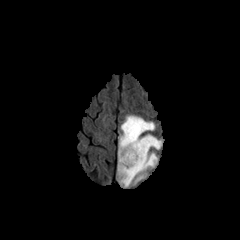
FLAIR MR.
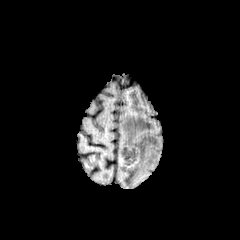
T1-weighted magnetic resonance of the same slice.
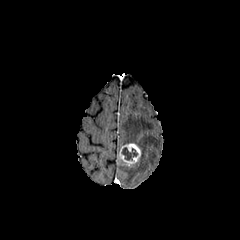
Post-contrast T1-weighted MR image.
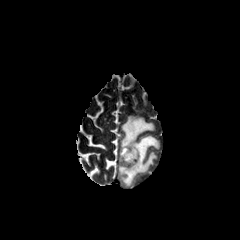
T2-weighted MRI.
240x240; Brain
<segmentation>
  <enhancing_tumor>[x1=118, y1=144, x2=141, y2=166]</enhancing_tumor>
  <non-enhancing_tumor_core>[x1=121, y1=148, x2=137, y2=159]</non-enhancing_tumor_core>
  <edema>[x1=118, y1=115, x2=160, y2=188]</edema>
</segmentation>